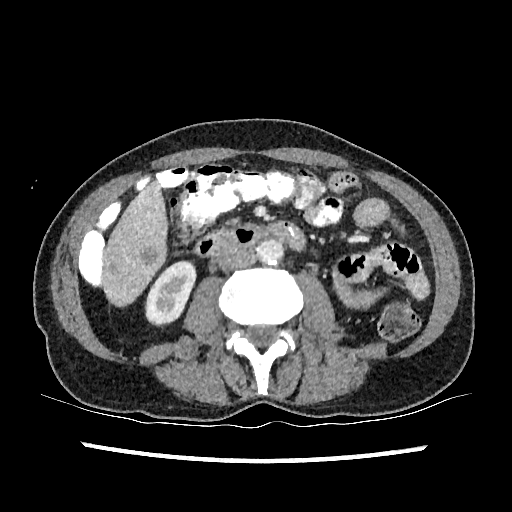 Image size 512x512 | Computed tomography
Kidney: x1=147 y1=262 x2=195 y2=323.
Focal liver lesion: x1=139 y1=246 x2=158 y2=265.
Liver: x1=103 y1=180 x2=166 y2=305.